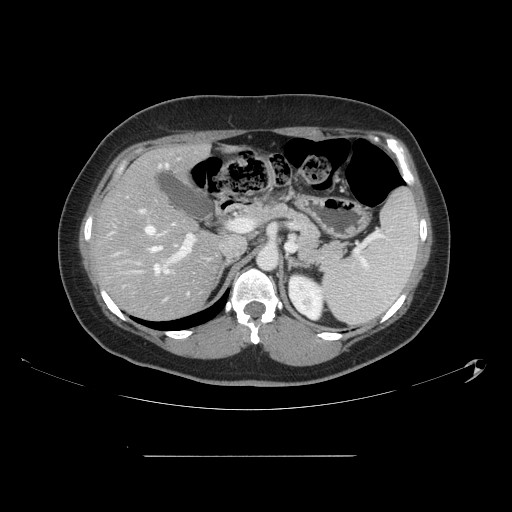
CT, Liver
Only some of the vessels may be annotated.
hepatic_vessel:
  - 166,164,167,166
  - 140,209,143,212
  - 167,234,193,263
  - 154,265,170,274
  - 146,226,154,233
  - 150,246,161,251